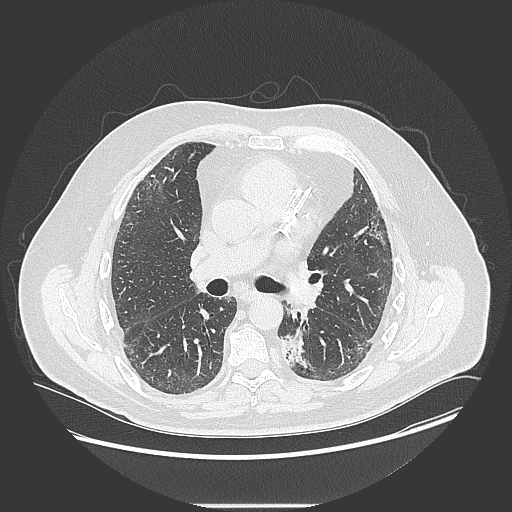

CT image
lung_tumor:
  - (x1=279, y1=299, x2=315, y2=372)